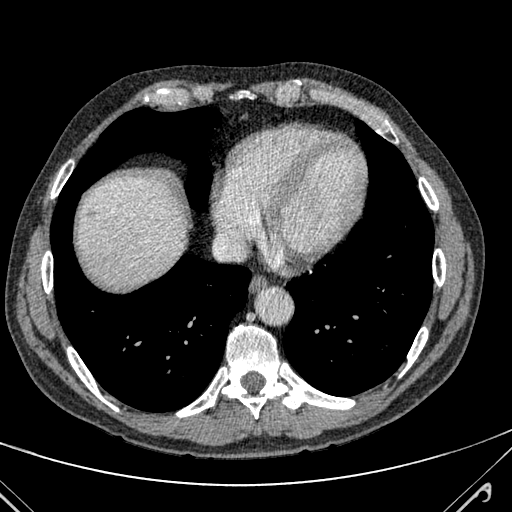
CT image. Image size 512x512.

Liver: rect(77, 176, 185, 285).